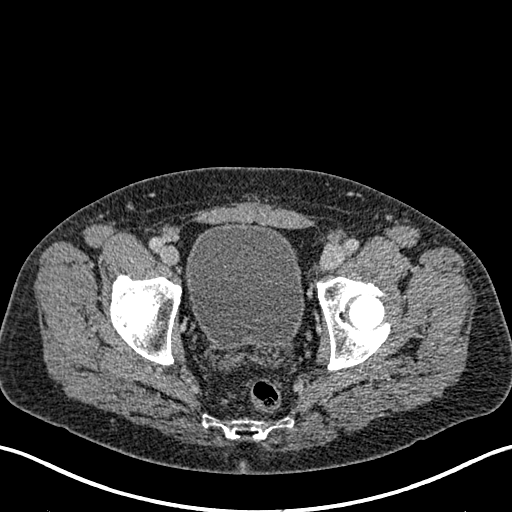

CT. Lower abdomen.
The urinary bladder lies within [186,221,304,347].